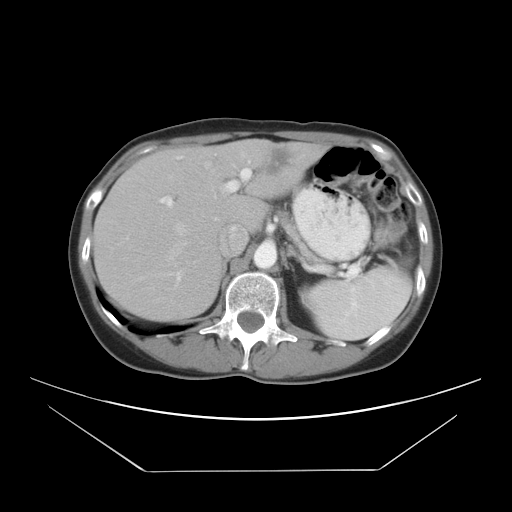
Liver. CT.
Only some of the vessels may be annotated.
Liver tumor at x1=255 y1=148 x2=295 y2=179.
Hepatic vessel at x1=219 y1=182 x2=229 y2=193, x1=175 y1=156 x2=178 y2=158, x1=194 y1=260 x2=196 y2=261, x1=288 y1=172 x2=289 y2=175, x1=187 y1=261 x2=189 y2=262, x1=164 y1=200 x2=172 y2=206, x1=174 y1=222 x2=184 y2=233, x1=159 y1=195 x2=170 y2=201, x1=240 y1=152 x2=245 y2=157, x1=229 y1=167 x2=249 y2=185, x1=183 y1=242 x2=185 y2=243, x1=159 y1=270 x2=181 y2=286, x1=247 y1=159 x2=249 y2=162.